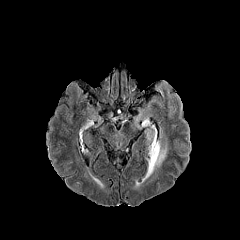
FLAIR MR image.
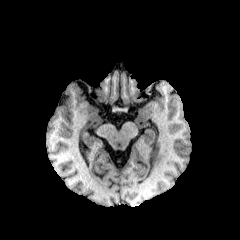
T1-weighted MR of the same slice.
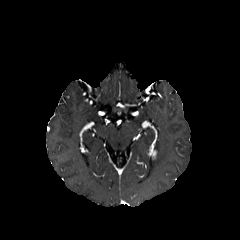
Post-contrast T1-weighted magnetic resonance.
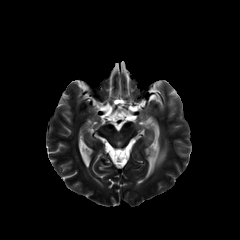
T2-weighted MR image.
Head
edema: region(142, 141, 167, 182) | enhancing tumor: region(149, 142, 156, 159)